Slice 307/836 | Image width 348 mm | Computed tomography 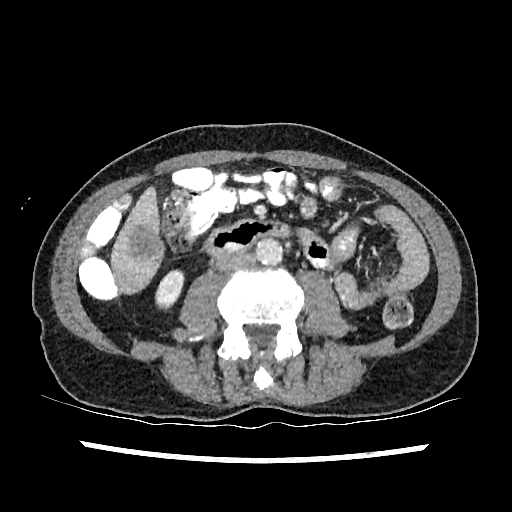 Segmented structures:
- liver: 112 188 162 292
- focal liver lesion: 129 225 162 258
- kidney: 157 271 182 305